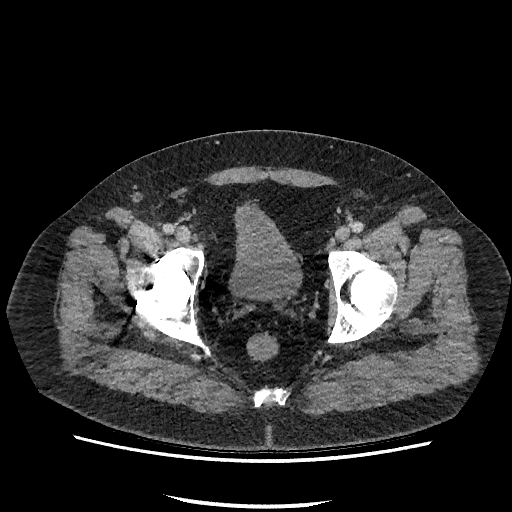 512x512 px; Computed tomography
urinary_bladder:
  - [229,201,302,302]